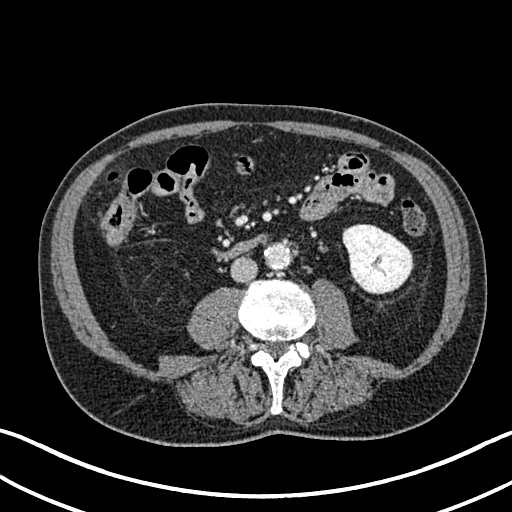

CT scan slice; Image size 512x512; Abdomen
• kidney: 343,225,412,292